CT slice. Field of view 412x412 mm. 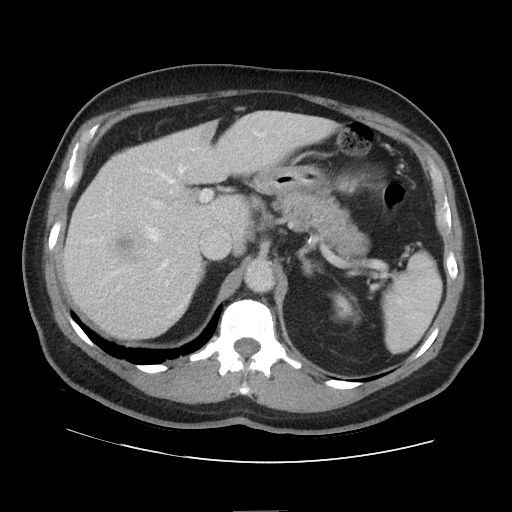 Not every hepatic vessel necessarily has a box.
- hepatic vessel: 150, 200, 163, 208; 166, 209, 169, 212
- liver tumor: 107, 228, 146, 267